FLAIR MR.
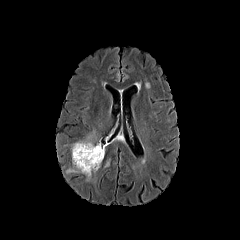
T1-weighted MR image.
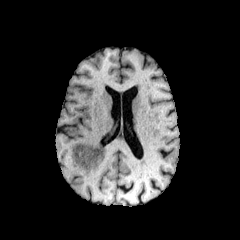
Post-contrast T1-weighted magnetic resonance.
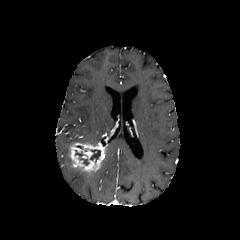
T2-weighted MR.
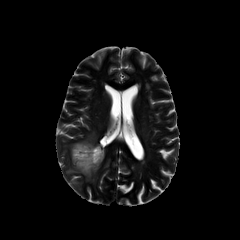
enhancing_tumor:
  - 69 142 107 172
non-enhancing_tumor_core:
  - 89 150 100 162
edema:
  - 79 131 96 146
  - 66 162 99 181